Head | Slice 511/552 | Computed tomography | Field of view 700 mm wide, 3.27 mm slice spacing | Image size 512x512
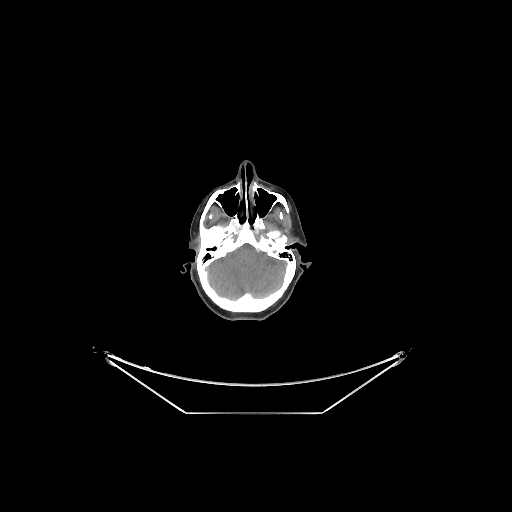

Annotated regions:
- brain: region(207, 243, 285, 299)